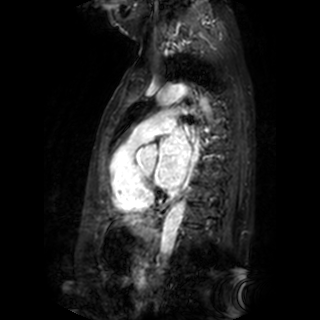
Cardiac; MR

Left atrium at <box>155,129,190,188</box>.